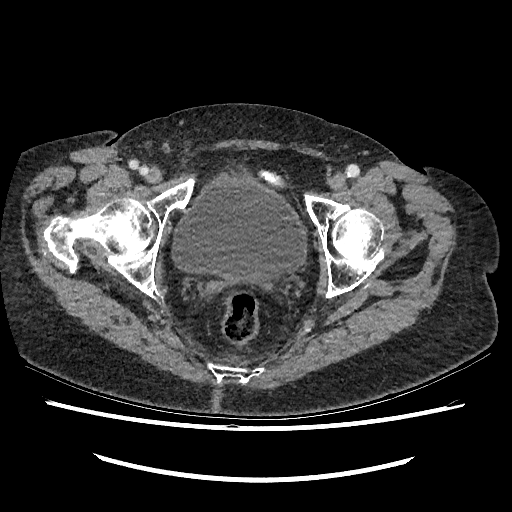
CT. 512x512.
Urinary bladder = {"x1": 172, "y1": 175, "x2": 307, "y2": 288}.